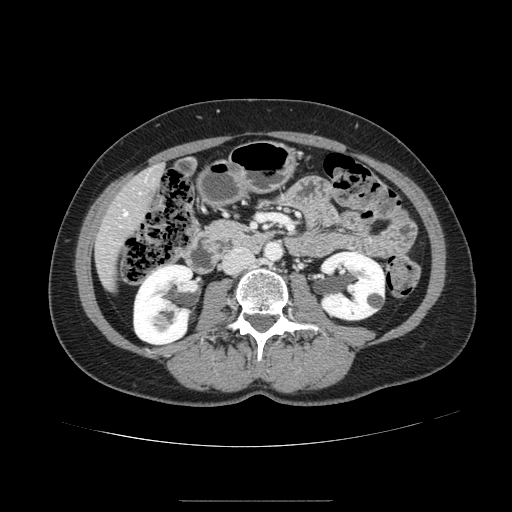

Computed tomography.

Pancreatic tumor at x1=213 y1=238 x2=233 y2=253.
Pancreas at x1=203 y1=219 x2=267 y2=260.